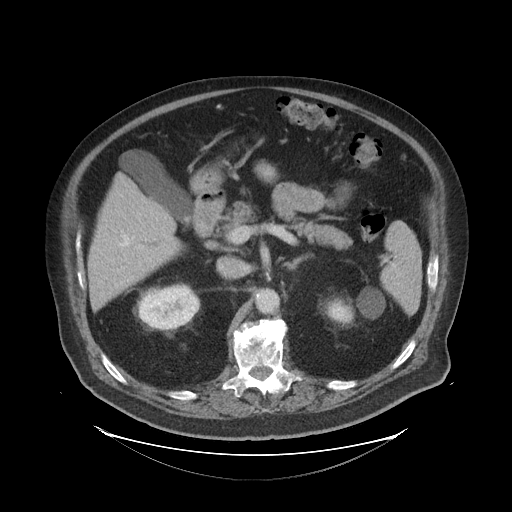 CT | Liver
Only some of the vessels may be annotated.
{"hepatic_vessel": ["123:237:127:244"]}